CT scan slice; Slice 91/168

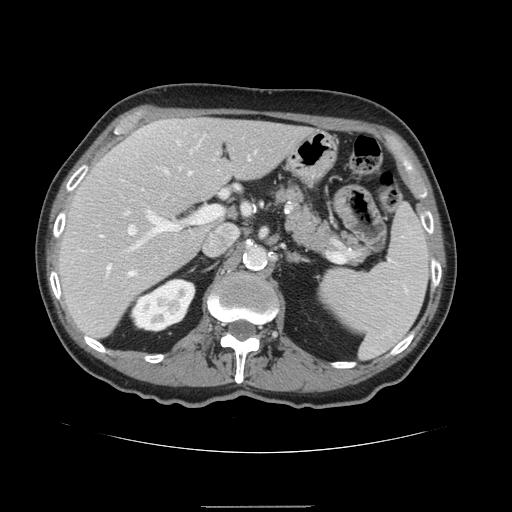 Spleen: bounding box (x1=320, y1=205, x2=429, y2=359).